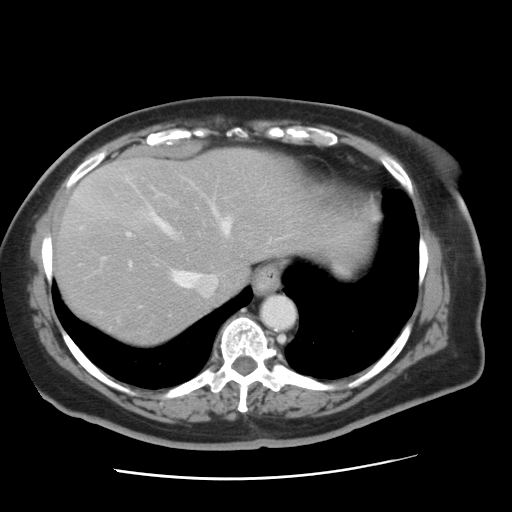

CT
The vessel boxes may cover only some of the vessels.
6 hepatic vessel regions are bounded by 128 261 131 265, 170 269 218 296, 155 190 160 195, 147 204 173 234, 126 232 130 235, 208 199 230 234. The liver tumor is at 97 174 126 210.